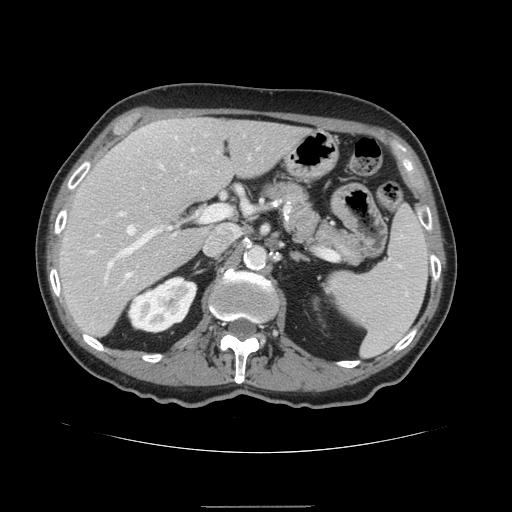
CT image

spleen:
  - 328:207:428:356